CT slice, 512x512 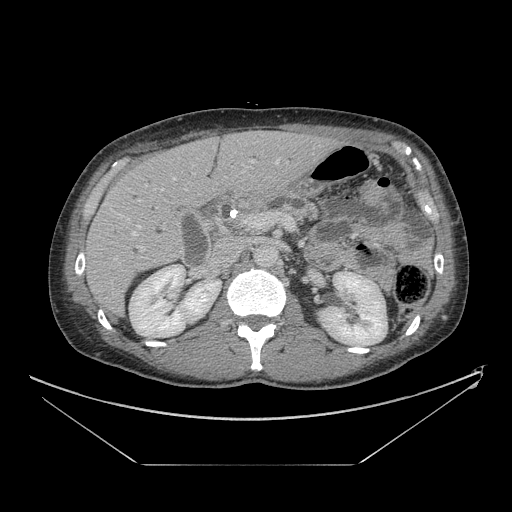 pancreas: rect(241, 191, 318, 222)